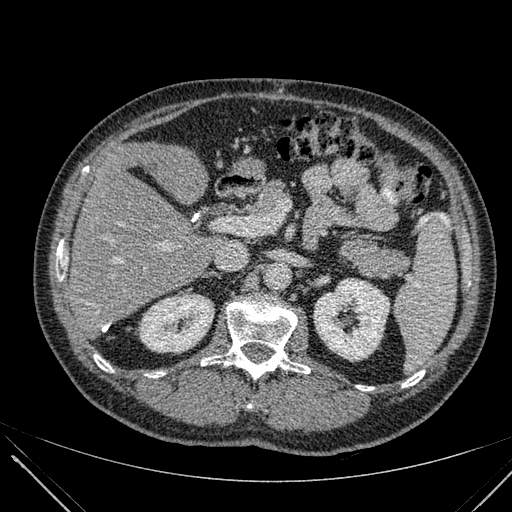
CT image; Liver

<segmentation>
  <liver>box=[70, 143, 228, 330]</liver>
  <kidney>box=[314, 279, 389, 359]; box=[140, 295, 213, 351]</kidney>
</segmentation>